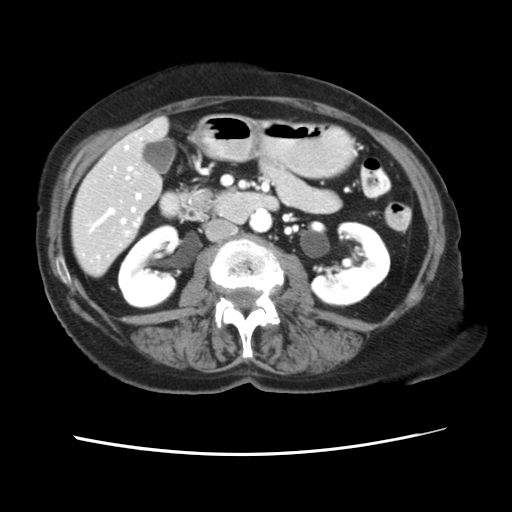 CT image
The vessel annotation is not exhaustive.
14 hepatic vessel regions are bounded by <bbox>111, 176, 112, 177</bbox>, <bbox>136, 134, 141, 139</bbox>, <bbox>114, 168, 115, 170</bbox>, <bbox>97, 256, 99, 258</bbox>, <bbox>128, 167, 138, 174</bbox>, <bbox>150, 130, 151, 132</bbox>, <bbox>124, 145, 128, 149</bbox>, <bbox>119, 244, 121, 245</bbox>, <bbox>132, 209, 134, 211</bbox>, <bbox>88, 208, 114, 232</bbox>, <bbox>121, 219, 125, 223</bbox>, <bbox>136, 193, 139, 198</bbox>, <bbox>124, 231, 131, 235</bbox>, <bbox>133, 219, 139, 226</bbox>.